Brain
FLAIR magnetic resonance.
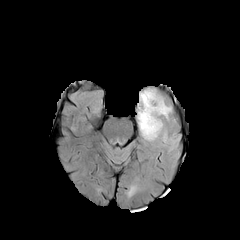
T1-weighted MR.
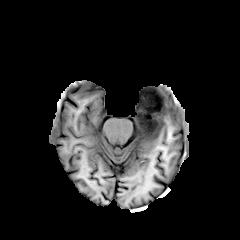
Post-contrast T1-weighted MR.
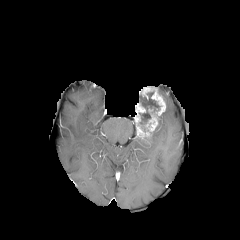
T2-weighted MRI.
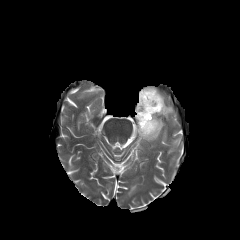
<segmentation>
  <enhancing_tumor>region(136, 87, 166, 138)</enhancing_tumor>
  <non-enhancing_tumor_core>region(139, 92, 159, 127)</non-enhancing_tumor_core>
  <edema>region(162, 104, 172, 120); region(144, 119, 163, 143)</edema>
</segmentation>